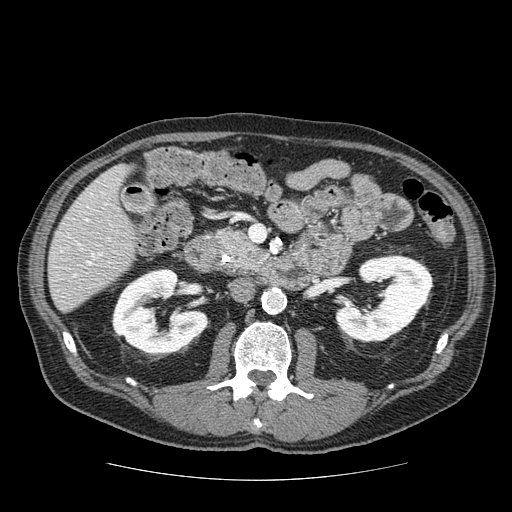 Abdomen | CT | 512x512

* pancreas: <box>215,228,270,274</box>